FLAIR MR.
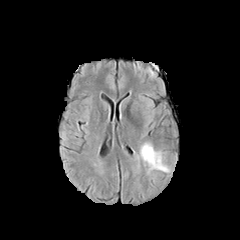
T1-weighted magnetic resonance.
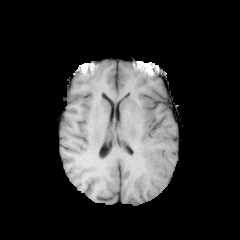
Post-contrast T1-weighted MR.
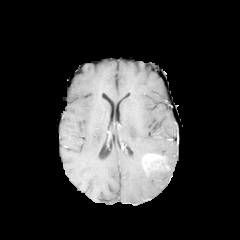
T2-weighted MRI.
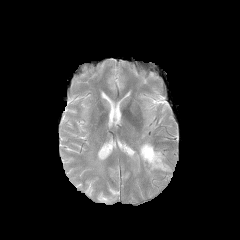
Brain.
enhancing_tumor:
  - (x1=142, y1=151, x2=170, y2=172)
edema:
  - (x1=131, y1=138, x2=165, y2=167)